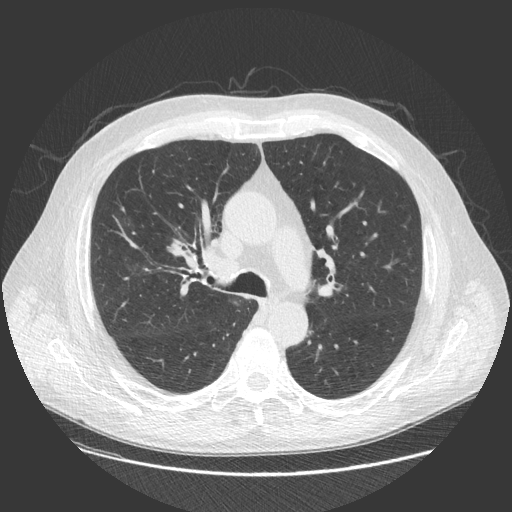
Chest; CT scan slice
Findings:
- lung tumor: x1=166 y1=229 x2=195 y2=260